Computed tomography, Liver, Slice 40/88 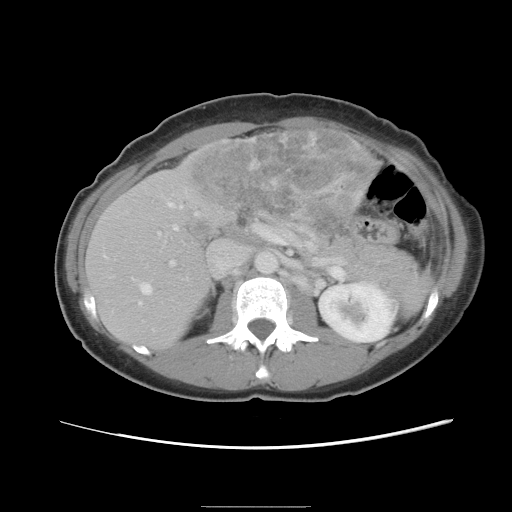

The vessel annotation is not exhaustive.
Hepatic vessel — (x1=138, y1=301, x2=140, y2=304), (x1=169, y1=260, x2=173, y2=264), (x1=168, y1=202, x2=172, y2=206), (x1=332, y1=267, x2=338, y2=276), (x1=132, y1=278, x2=134, y2=279), (x1=210, y1=238, x2=252, y2=277), (x1=305, y1=241, x2=314, y2=249), (x1=178, y1=205, x2=181, y2=206), (x1=253, y1=226, x2=301, y2=246), (x1=195, y1=212, x2=197, y2=214), (x1=315, y1=259, x2=326, y2=263), (x1=158, y1=232, x2=159, y2=233), (x1=173, y1=225, x2=176, y2=228), (x1=139, y1=282, x2=150, y2=293).
Liver tumor — (x1=184, y1=130, x2=371, y2=242).